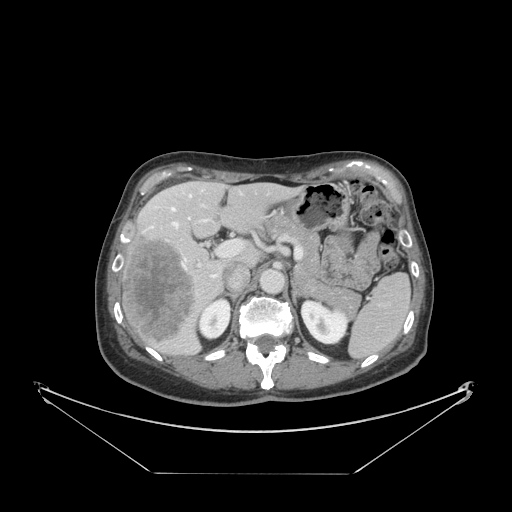

CT slice | Image size 512x512 | Abdomen
spleen: {"x1": 350, "y1": 275, "x2": 410, "y2": 357}